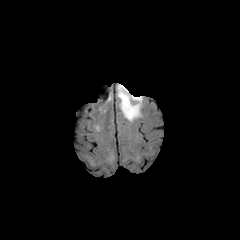
FLAIR MRI.
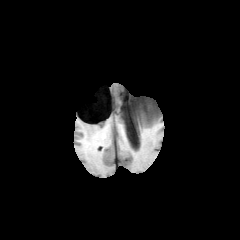
T1-weighted MR.
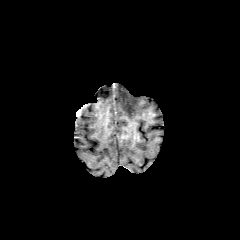
Post-contrast T1-weighted magnetic resonance.
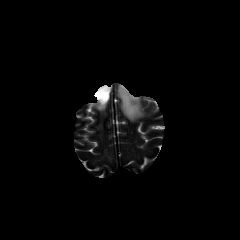
Same slice, T2-weighted MR.
240x240.
edema: (117,85,142,120)